Brain. Slice index 121.
FLAIR MR.
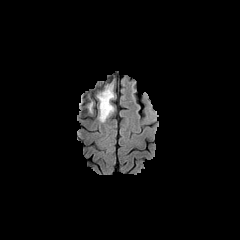
T1-weighted MR image.
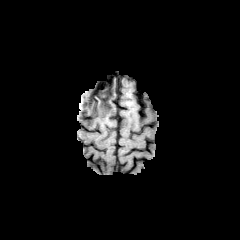
Post-contrast T1-weighted MRI.
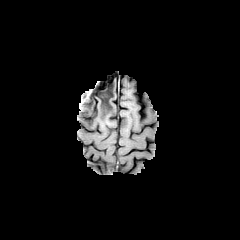
T2-weighted MR image.
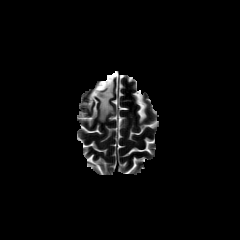
Annotated regions:
• edema: left=86, top=82, right=114, bottom=123